CT slice. Slice index 28. Image size 512x512.
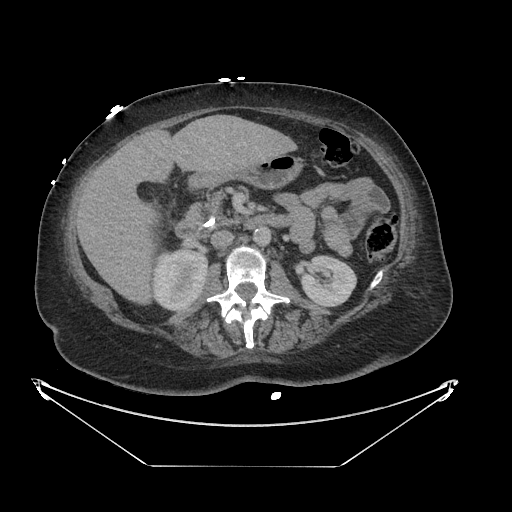 pancreas: box(206, 194, 241, 226)